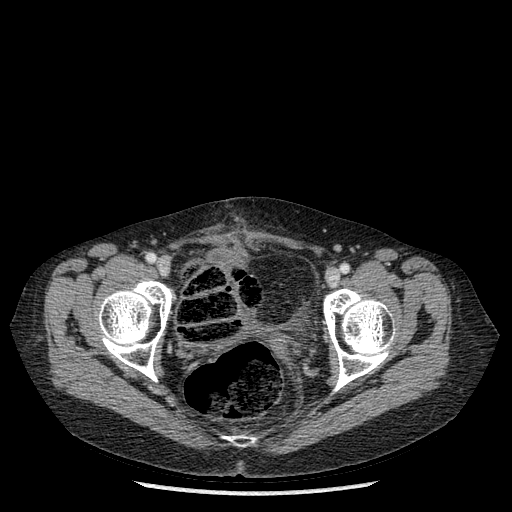

Computed tomography
bone:
  - <box>222,435,256,446</box>
  - <box>96,279,174,382</box>
  - <box>323,288,393,391</box>